Liver. 512x512 px. Computed tomography.

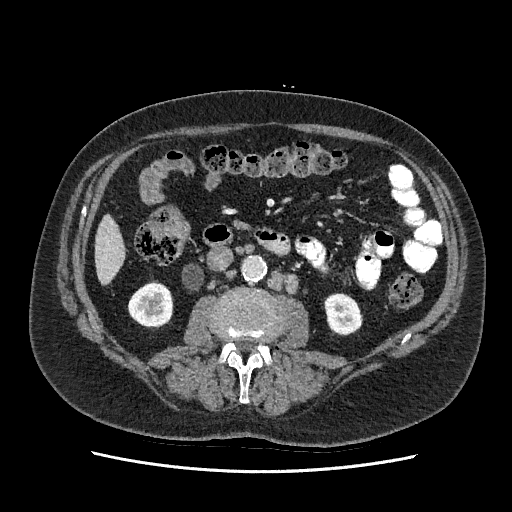 Liver: bounding box 95:215:124:285.
Kidney: bounding box 325:294:360:333, 129:283:171:325.